Computed tomography, Slice 68/432
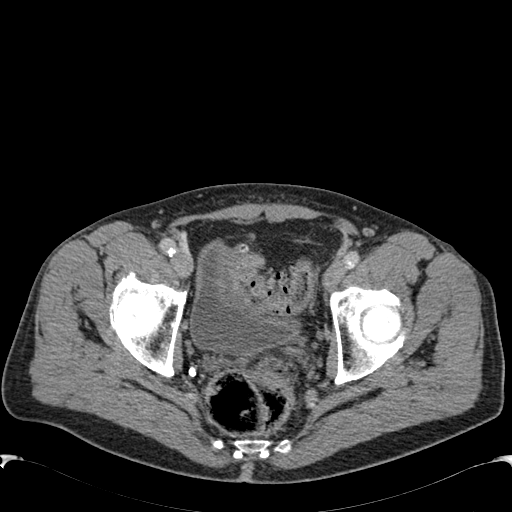 • urinary bladder: region(189, 238, 300, 363)